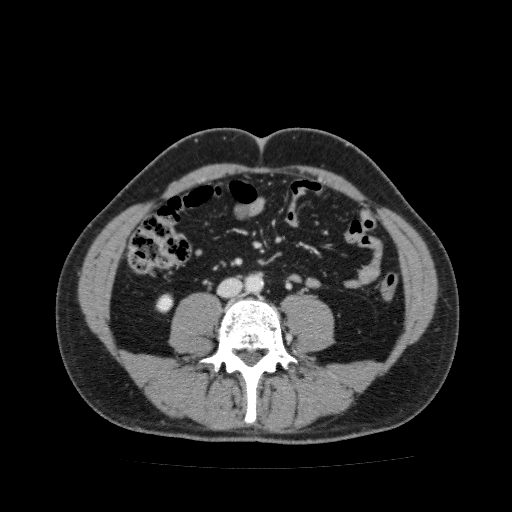

CT scan slice | 512x512 px

<segmentation>
  <kidney>(157,295,171,310)</kidney>
</segmentation>